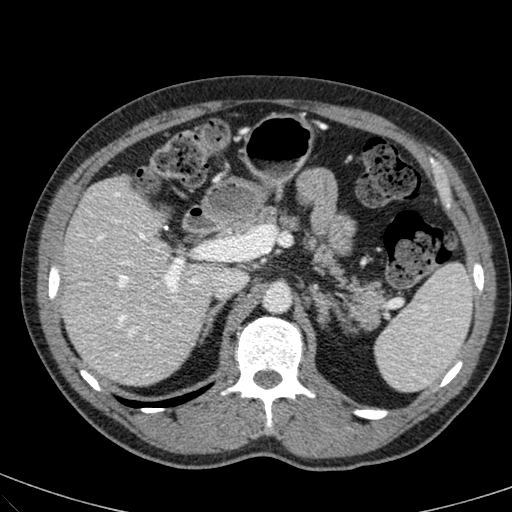 Image size 512x512, CT image

{
  "liver": [
    "left=60, top=178, right=219, bottom=384"
  ]
}